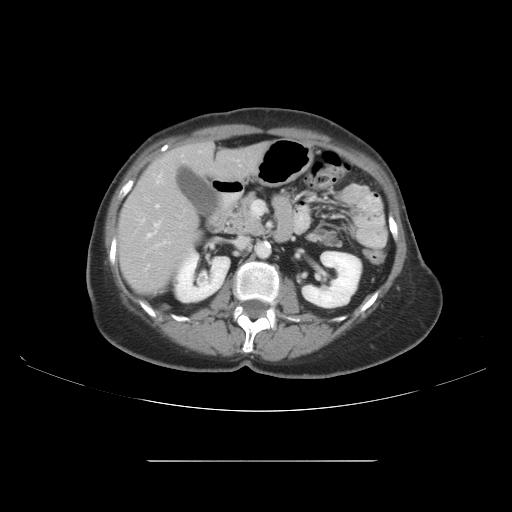 Image size 512x512. Computed tomography.
Findings:
- pancreas: <bbox>224, 192, 265, 236</bbox>, <bbox>310, 232, 335, 245</bbox>